Slice 37/155
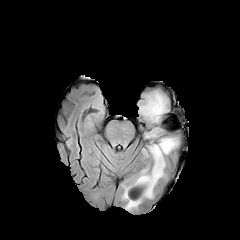
FLAIR MR.
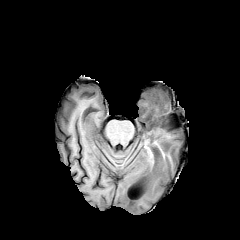
T1-weighted MRI.
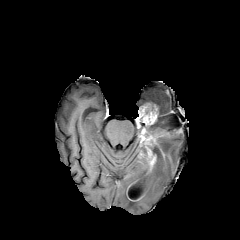
Post-contrast T1-weighted MR image.
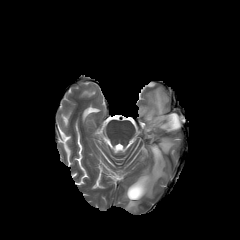
T2-weighted magnetic resonance of the same slice.
2 edema regions are located at (left=123, top=137, right=178, bottom=209), (left=148, top=91, right=167, bottom=123). The enhancing tumor is at (left=144, top=107, right=157, bottom=121).